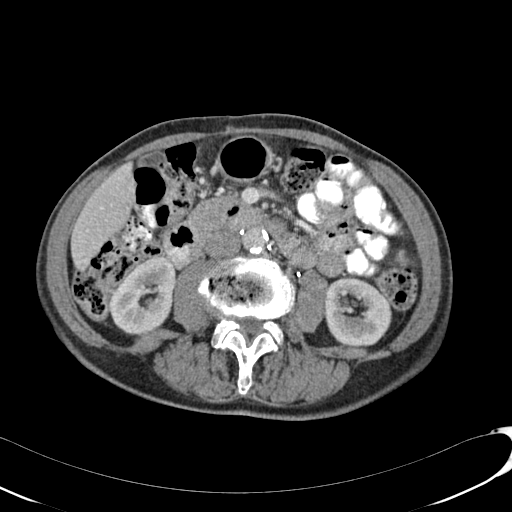 CT slice. 512x512. Abdomen.

Liver — (left=72, top=163, right=135, bottom=270).
Kidney — (left=109, top=256, right=175, bottom=333), (left=325, top=279, right=390, bottom=345).